FLAIR magnetic resonance.
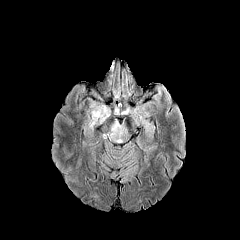
T1-weighted MR.
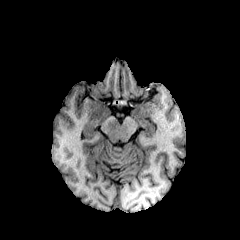
Post-contrast T1-weighted MR image.
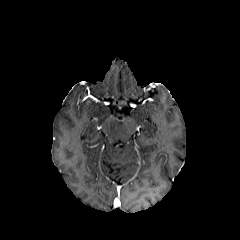
T2-weighted MR.
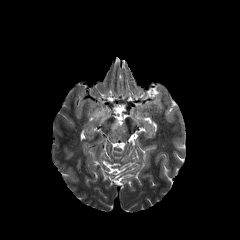
<segmentation>
  <edema>92 107 109 120</edema>
</segmentation>